FLAIR MRI.
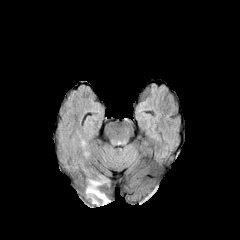
T1-weighted MRI.
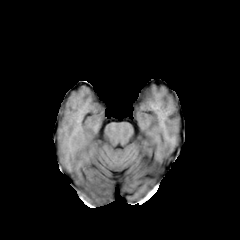
Post-contrast T1-weighted MR.
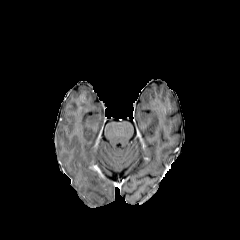
T2-weighted MRI.
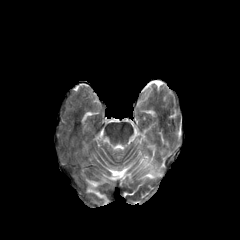
edema:
  - <box>86,178,109,204</box>